CT. Lower abdomen.
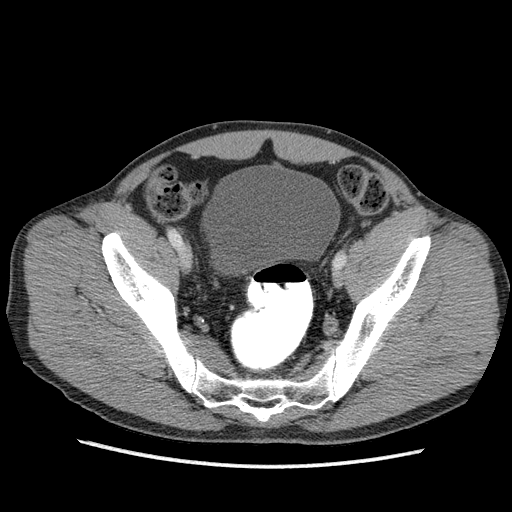
{"urinary_bladder": ["box=[202, 164, 340, 275]"]}